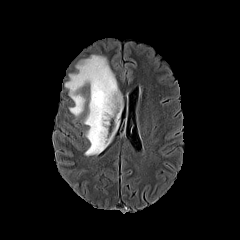
FLAIR MR.
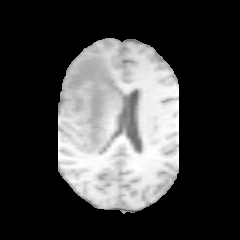
Same slice, T1-weighted MR.
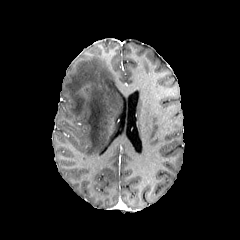
Post-contrast T1-weighted MRI.
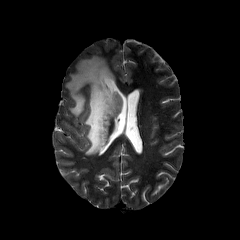
Same slice, T2-weighted MR.
240x240 | Head
The edema is located at 65 55 121 156.